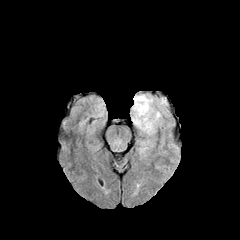
FLAIR magnetic resonance.
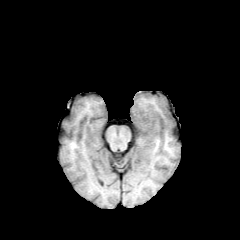
T1-weighted MR of the same slice.
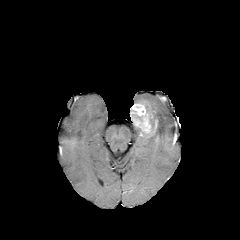
Post-contrast T1-weighted MRI of the same slice.
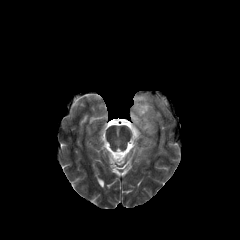
Same slice, T2-weighted MR.
Brain.
2 edema regions are bounded by (x1=133, y1=93, x2=170, y2=128), (x1=136, y1=130, x2=156, y2=158). 2 non-enhancing tumor core regions are bounded by (x1=136, y1=100, x2=157, y2=134), (x1=132, y1=114, x2=142, y2=122). The enhancing tumor is located at (x1=130, y1=104, x2=150, y2=132).